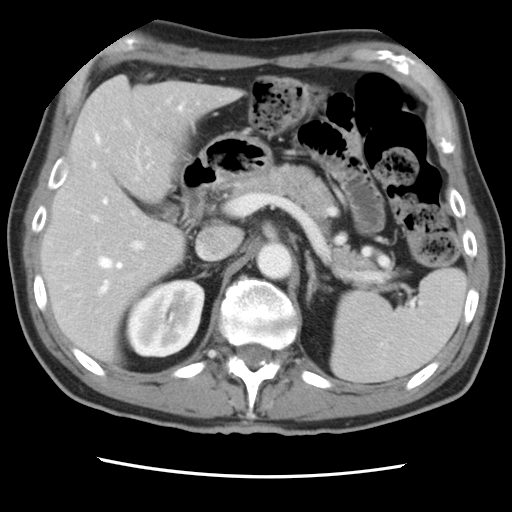

Image size 512x512 | Computed tomography | Abdomen

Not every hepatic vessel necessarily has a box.
* hepatic vessel: 179,104,182,110; 133,211,134,214; 104,199,107,202; 99,257,111,267; 137,160,139,166; 116,262,121,267; 147,150,148,154; 93,216,98,220; 101,281,108,292; 133,242,141,248; 93,163,95,166; 96,135,99,141